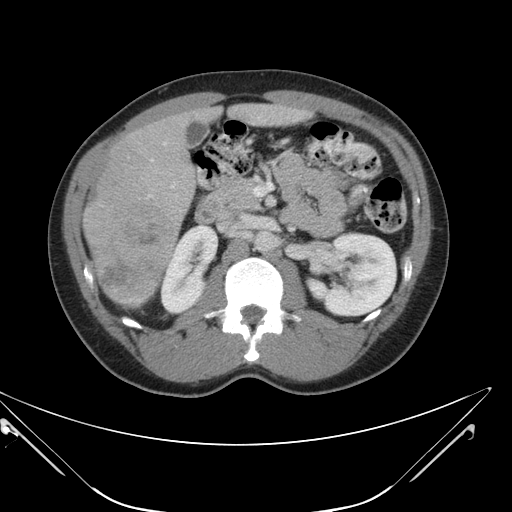 CT. Abdomen.

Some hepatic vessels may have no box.
Liver tumor: box(95, 206, 178, 304).
Hepatic vessel: box(163, 142, 165, 145); box(171, 184, 175, 187); box(150, 159, 152, 161).